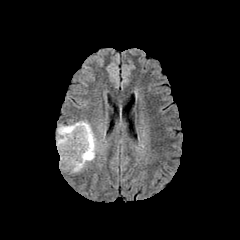
FLAIR MRI.
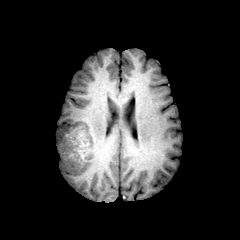
T1-weighted MR image.
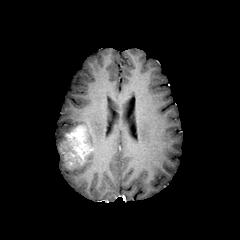
Post-contrast T1-weighted MR image of the same slice.
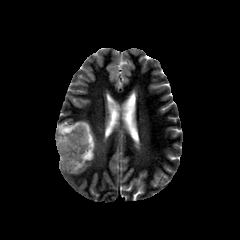
Same slice, T2-weighted magnetic resonance.
<segmentation>
  <edema>region(57, 120, 98, 172)</edema>
  <enhancing_tumor>region(61, 126, 91, 167)</enhancing_tumor>
  <non-enhancing_tumor_core>region(81, 124, 94, 150); region(58, 133, 69, 152)</non-enhancing_tumor_core>
</segmentation>